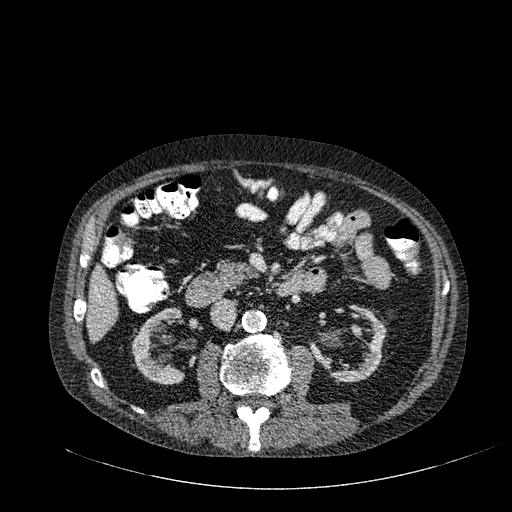
Liver. Computed tomography. Liver: bounding box 88, 266, 117, 340.
Kidney: bounding box 132, 307, 195, 384; 310, 305, 386, 381; 189, 356, 196, 366; 189, 318, 198, 328; 319, 312, 325, 325.